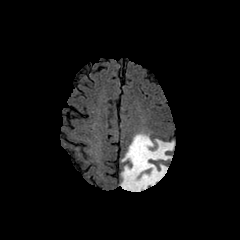
FLAIR MR.
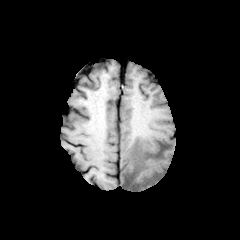
Same slice, T1-weighted MR image.
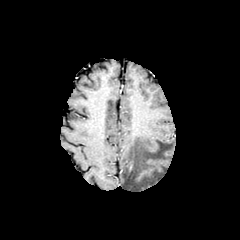
Post-contrast T1-weighted MR of the same slice.
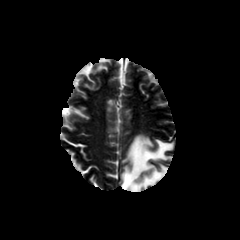
T2-weighted MR image.
<segmentation>
  <edema>box(120, 133, 174, 191)</edema>
</segmentation>